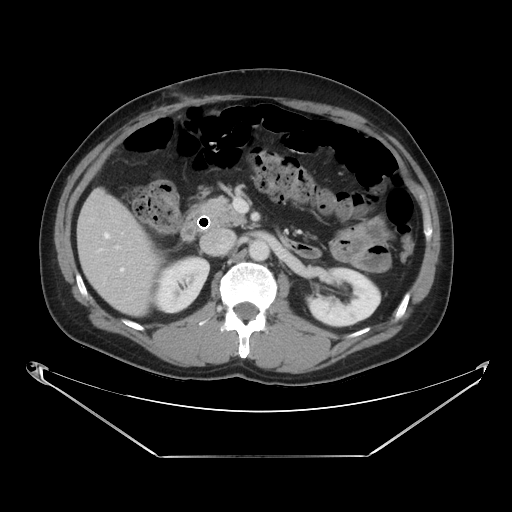

CT slice | 512x512 px
The pancreas is bounded by (197,196,245,229). The pancreatic tumor is bounded by (202,197,229,214).